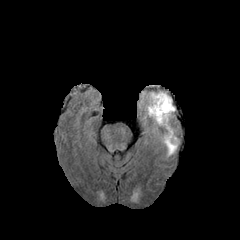
FLAIR magnetic resonance.
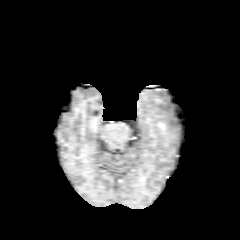
Same slice, T1-weighted MRI.
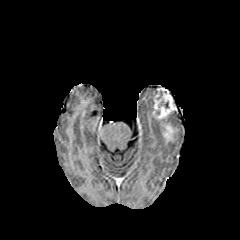
Post-contrast T1-weighted MR image of the same slice.
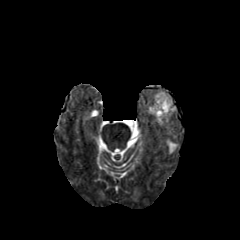
T2-weighted MR image.
Head
enhancing tumor: box=[152, 89, 176, 142] | edema: box=[147, 92, 152, 116]; box=[166, 139, 177, 155]